CT
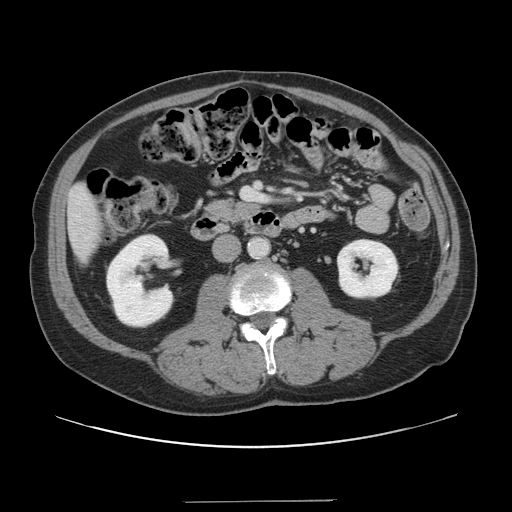

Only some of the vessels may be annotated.
{
  "hepatic_vessel": [
    "x1=257, y1=195, x2=264, y2=200",
    "x1=243, y1=189, x2=255, y2=198"
  ]
}